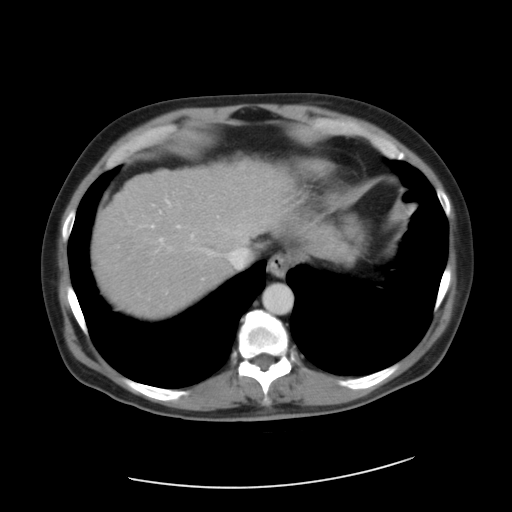
Abdomen; CT scan slice
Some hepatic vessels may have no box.
Segmented structures:
* hepatic vessel: [x1=188, y1=247, x2=191, y2=249], [x1=165, y1=198, x2=170, y2=206], [x1=190, y1=234, x2=194, y2=240], [x1=201, y1=248, x2=217, y2=255], [x1=177, y1=225, x2=179, y2=227], [x1=229, y1=249, x2=247, y2=268], [x1=152, y1=224, x2=154, y2=227], [x1=234, y1=229, x2=247, y2=242], [x1=168, y1=246, x2=171, y2=250], [x1=158, y1=238, x2=164, y2=245]